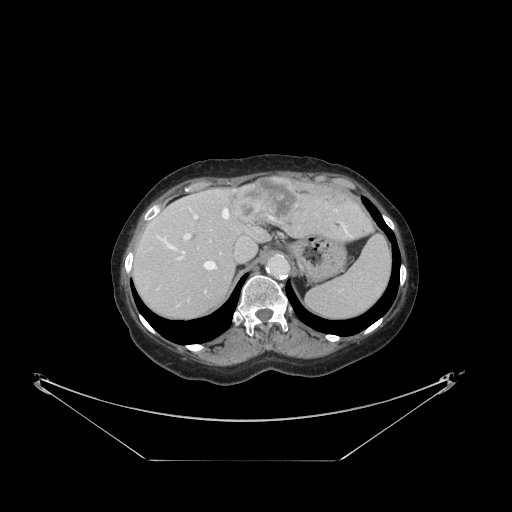
CT scan slice.

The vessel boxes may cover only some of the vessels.
<segmentation>
  <liver_tumor>x1=231, y1=176, x2=298, y2=225</liver_tumor>
  <hepatic_vessel>x1=156, y1=234, x2=176, y2=250; x1=235, y1=244, x2=255, y2=260; x1=222, y1=208, x2=229, y2=219; x1=191, y1=210, x2=197, y2=218; x1=184, y1=234, x2=190, y2=239; x1=177, y1=250, x2=184, y2=259; x1=204, y1=261, x2=215, y2=269</hepatic_vessel>
</segmentation>